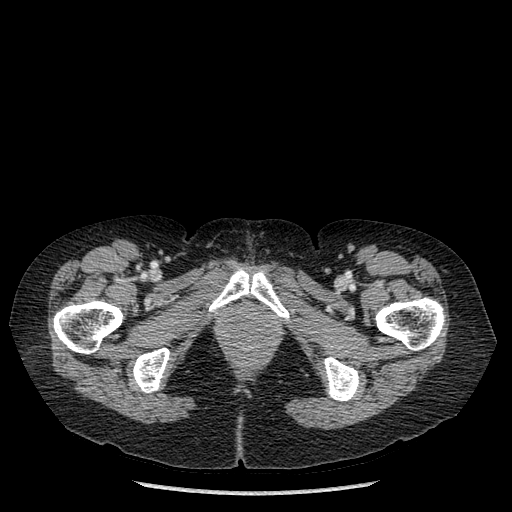

CT scan slice.

Bone: bounding box bbox=[132, 347, 170, 392]; bbox=[323, 357, 359, 401]; bbox=[375, 297, 444, 350]; bbox=[53, 299, 123, 353]; bbox=[209, 267, 289, 321].